FLAIR MR image.
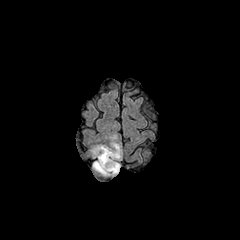
T1-weighted MR image.
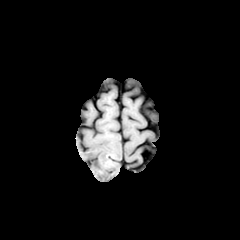
Post-contrast T1-weighted MR image.
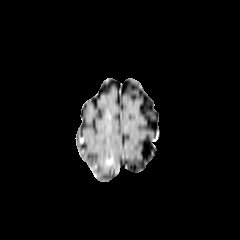
T2-weighted MRI.
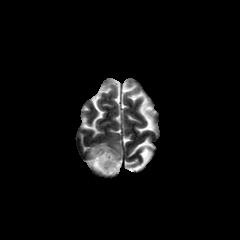
Image size 240x240; Head
The edema is located at 90:135:122:176. The non-enhancing tumor core is located at 101:155:117:171.